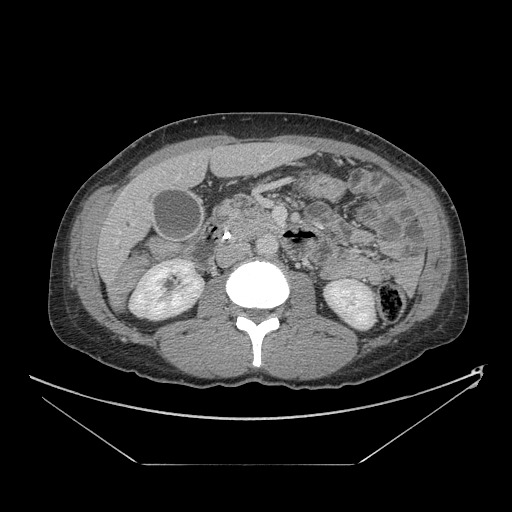
Abdomen; CT scan slice
<segmentation>
  <pancreas>(left=214, top=195, right=280, bottom=244)</pancreas>
</segmentation>